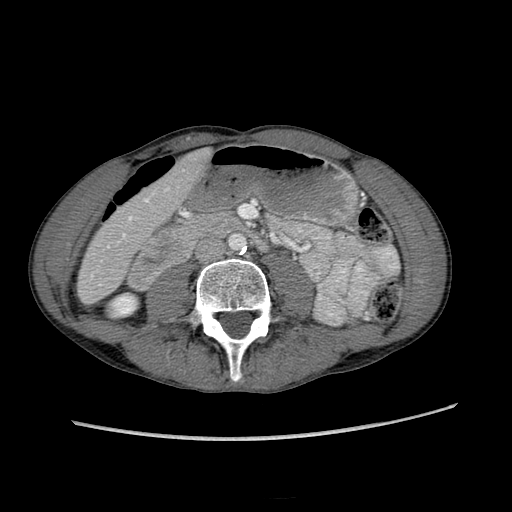

CT image. Abdomen. 512x512. Kidney = x1=113, y1=296, x2=135, y2=315.
Liver = x1=80, y1=148, x2=207, y2=297.